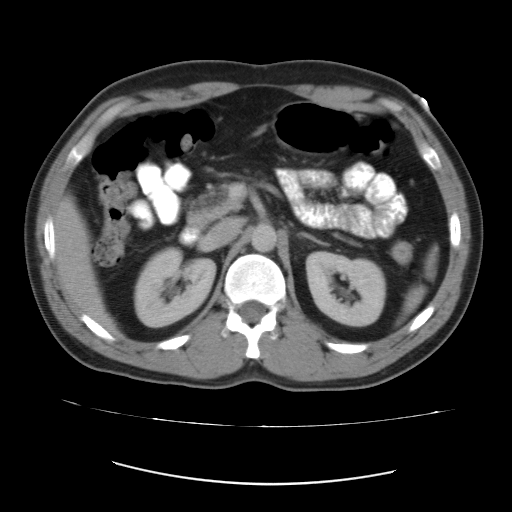 CT image

colon tumor: box(390, 242, 412, 264)